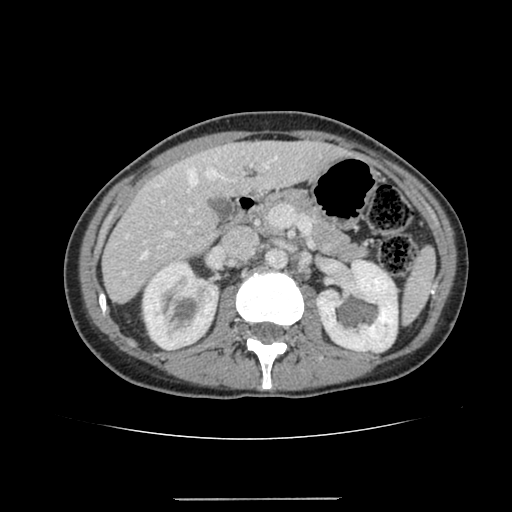

CT

* kidney: box=[317, 260, 397, 351]; box=[143, 262, 217, 349]
* liver: box=[101, 141, 350, 303]